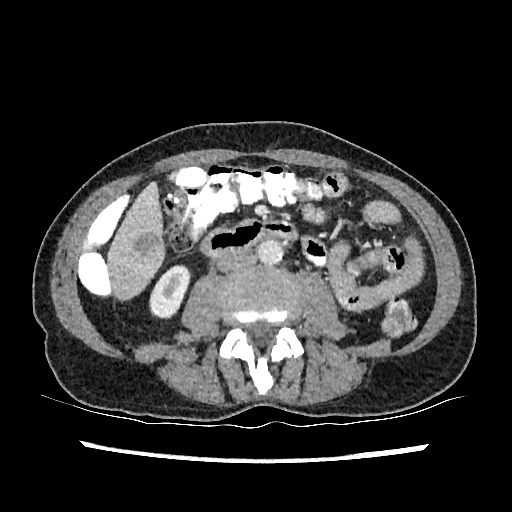
Image size 512x512. Computed tomography. The liver is located at <box>108,181,163,299</box>. The liver lesion is bounded by <box>133,235,154,254</box>. The kidney is at <box>150,266,189,316</box>.